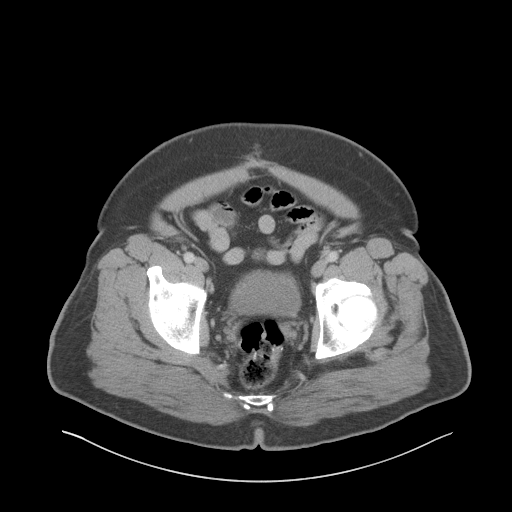

Pelvis | CT | 512x512 px
Annotated regions:
- urinary bladder: bbox(228, 272, 299, 313)